FLAIR magnetic resonance.
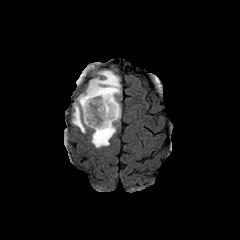
T1-weighted magnetic resonance.
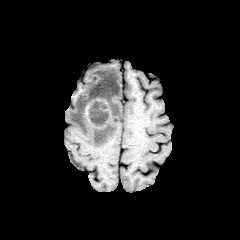
Post-contrast T1-weighted MR image.
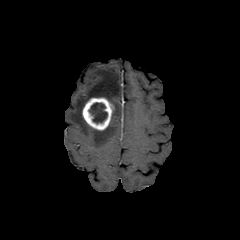
T2-weighted magnetic resonance.
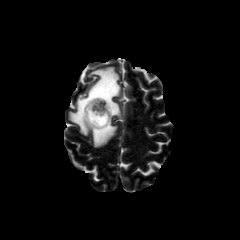
Brain
Enhancing tumor — [x1=82, y1=97, x2=114, y2=130].
Non-enhancing tumor core — [x1=89, y1=103, x2=107, y2=123].
Edema — [x1=70, y1=66, x2=120, y2=148].